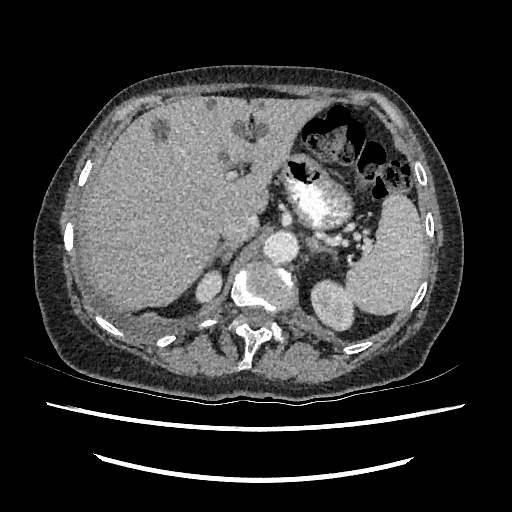

512x512 px; CT image
2 kidney regions are located at x1=311, y1=281, x2=353, y2=330; x1=196, y1=272, x2=221, y2=301. 5 focal liver lesion regions appear at x1=256, y1=128, x2=266, y2=137; x1=207, y1=98, x2=216, y2=108; x1=152, y1=119, x2=169, y2=140; x1=219, y1=153, x2=228, y2=162; x1=234, y1=121, x2=248, y2=137. The liver is located at x1=87, y1=97, x2=328, y2=309.